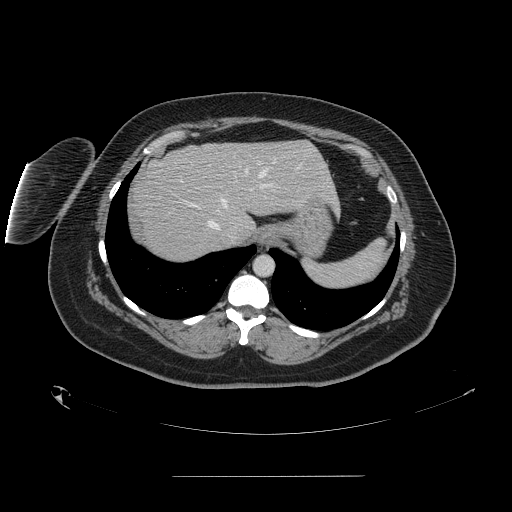 Computed tomography | 512x512 px

spleen: l=303, t=238, r=386, b=289